Field of view 429x429 mm, CT image, Slice 561/917 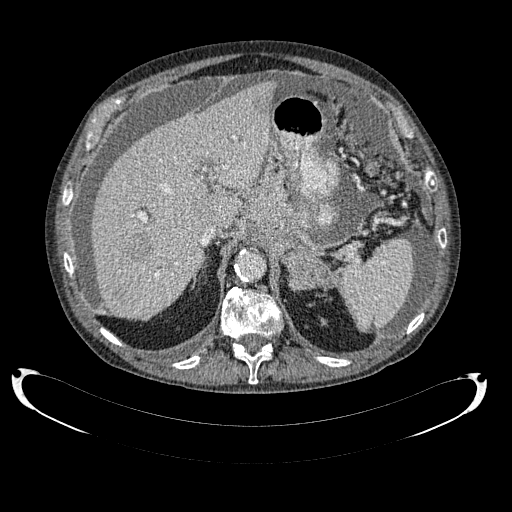

<segmentation>
  <liver_lesion>196 205 213 218, 123 235 149 263</liver_lesion>
  <liver>90 81 275 318</liver>
</segmentation>